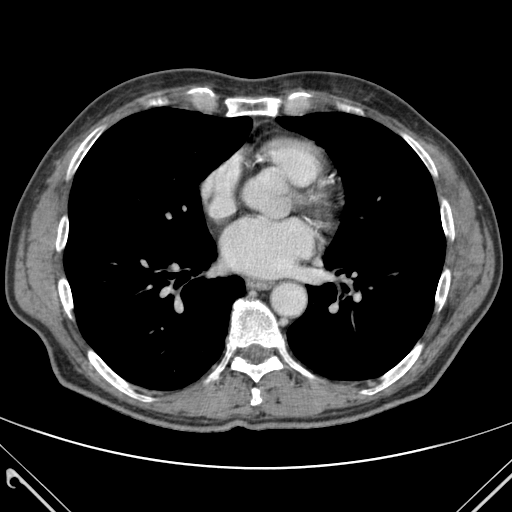

CT scan slice

Lung — bbox=[278, 112, 445, 380]; bbox=[63, 107, 252, 390].
Most prominent 15 of 16 bone regions — bbox=[88, 351, 150, 401]; bbox=[68, 129, 99, 173]; bbox=[441, 200, 454, 238]; bbox=[231, 357, 282, 381]; bbox=[330, 102, 363, 113]; bbox=[435, 270, 449, 308]; bbox=[137, 98, 168, 105]; bbox=[226, 299, 312, 377]; bbox=[56, 217, 68, 256]; bbox=[188, 88, 219, 99]; bbox=[362, 345, 421, 394]; bbox=[224, 93, 311, 116]; bbox=[207, 362, 225, 381]; bbox=[59, 271, 72, 315]; bbox=[404, 135, 436, 174].